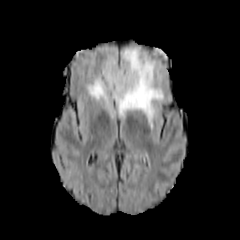
FLAIR magnetic resonance.
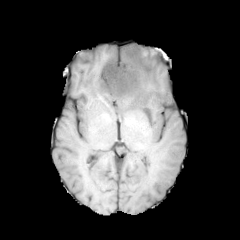
T1-weighted MRI.
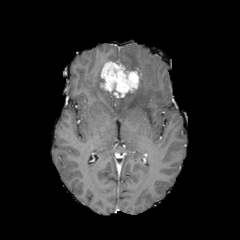
Same slice, post-contrast T1-weighted MRI.
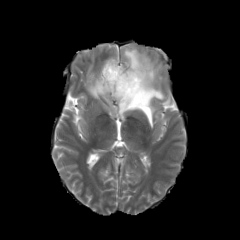
T2-weighted MRI.
240x240 px
2 edema regions are bounded by [113, 48, 164, 128], [87, 75, 114, 99]. The enhancing tumor lies within [100, 61, 141, 97]. The non-enhancing tumor core is located at [117, 90, 132, 104].